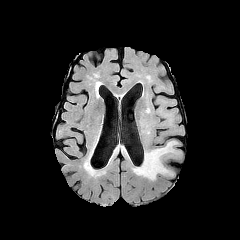
FLAIR MR image.
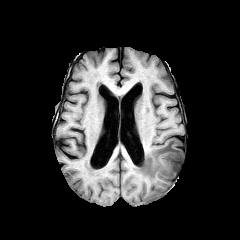
T1-weighted MRI.
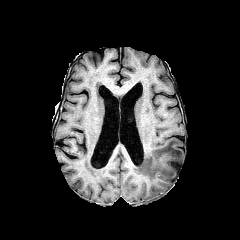
Same slice, post-contrast T1-weighted MRI.
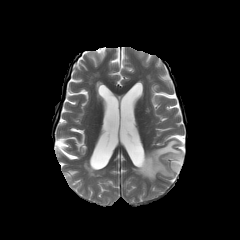
T2-weighted MR of the same slice.
Brain; Image size 240x240
{
  "edema": [
    "[131, 140, 181, 180]"
  ]
}